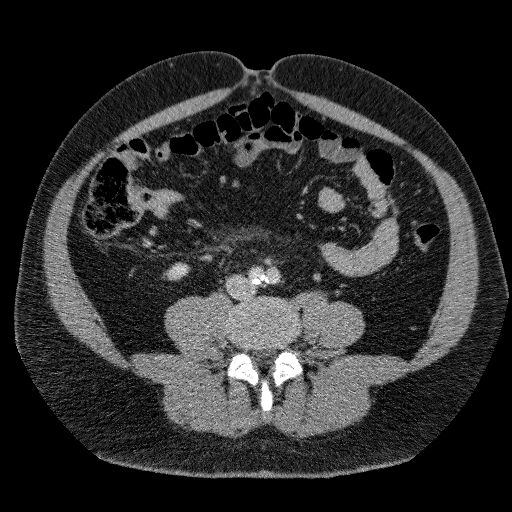
Computed tomography; Abdomen
{"kidney": ["bbox=[170, 266, 185, 274]"]}